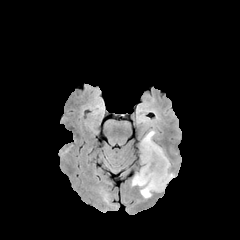
FLAIR MR.
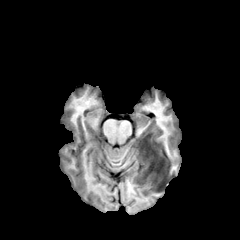
T1-weighted MRI.
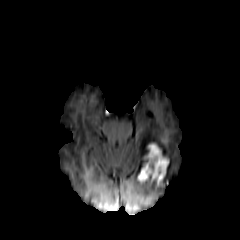
Post-contrast T1-weighted MRI.
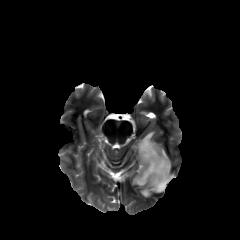
T2-weighted magnetic resonance of the same slice.
Head; Image size 240x240
{"enhancing_tumor": ["(137, 143, 168, 186)"], "non-enhancing_tumor_core": ["(143, 143, 151, 164)"], "edema": ["(139, 130, 156, 166)", "(132, 160, 174, 197)"]}